FLAIR MRI.
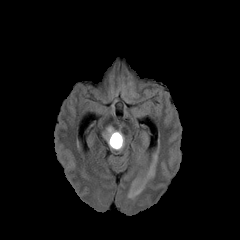
T1-weighted MRI.
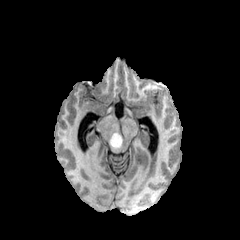
Post-contrast T1-weighted MRI.
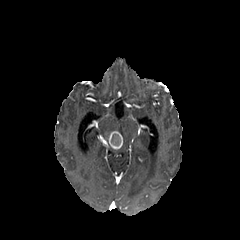
T2-weighted magnetic resonance.
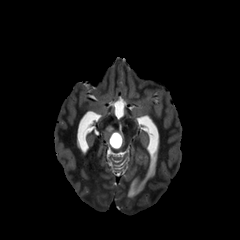
Brain
enhancing tumor: bbox=[109, 130, 123, 149] | edema: bbox=[110, 137, 124, 152]; bbox=[104, 125, 112, 140] | non-enhancing tumor core: bbox=[111, 133, 120, 146]